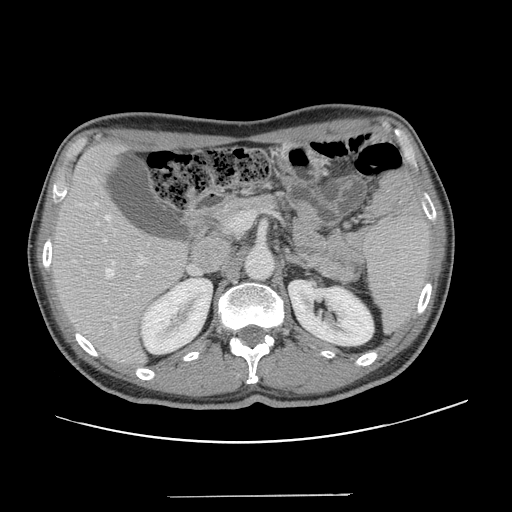

512x512 px; CT; Liver

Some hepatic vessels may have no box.
hepatic_vessel:
  - region(95, 203, 97, 205)
  - region(137, 275, 139, 277)
  - region(105, 215, 109, 220)
  - region(106, 268, 113, 277)
  - region(110, 260, 114, 264)
  - region(103, 239, 106, 241)
  - region(78, 203, 82, 205)
  - region(137, 254, 144, 264)